CT slice. Liver.

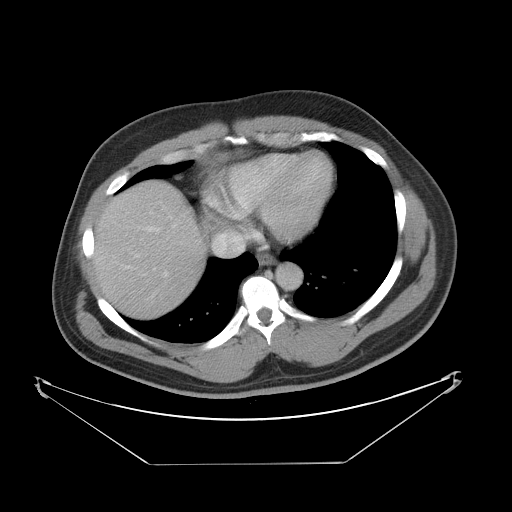 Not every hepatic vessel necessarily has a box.
<segmentation>
  <hepatic_vessel>212,233,244,256; 181,241,188,244; 172,228,177,232; 195,241,197,242; 193,228,195,230</hepatic_vessel>
</segmentation>